FLAIR MR image.
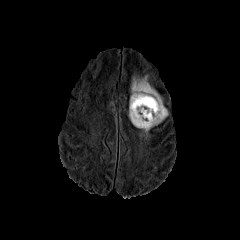
T1-weighted MR image.
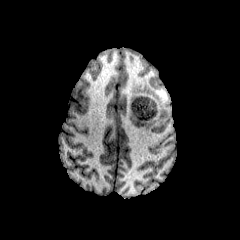
Post-contrast T1-weighted MRI.
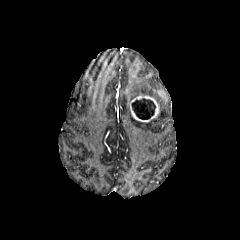
T2-weighted MR image.
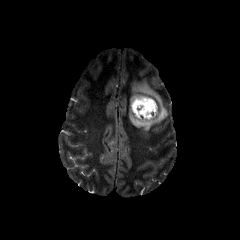
240x240 px; Brain
- edema: l=129, t=75, r=168, b=132
- non-enhancing tumor core: l=131, t=98, r=155, b=119
- enhancing tumor: l=130, t=96, r=159, b=121